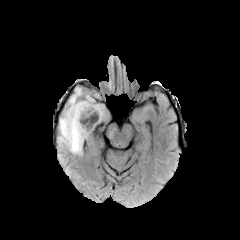
FLAIR magnetic resonance.
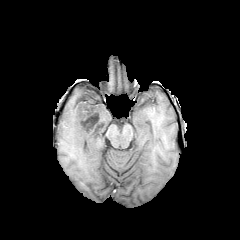
T1-weighted MRI.
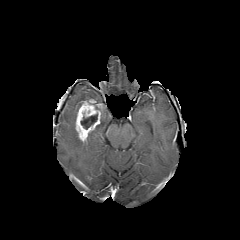
Post-contrast T1-weighted MR image.
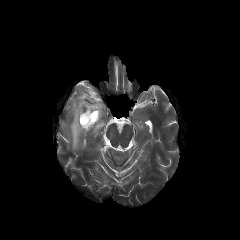
T2-weighted magnetic resonance.
Brain.
{"non-enhancing_tumor_core": ["(80, 114, 98, 129)"], "enhancing_tumor": ["(75, 99, 103, 141)"], "edema": ["(58, 88, 83, 154)"]}